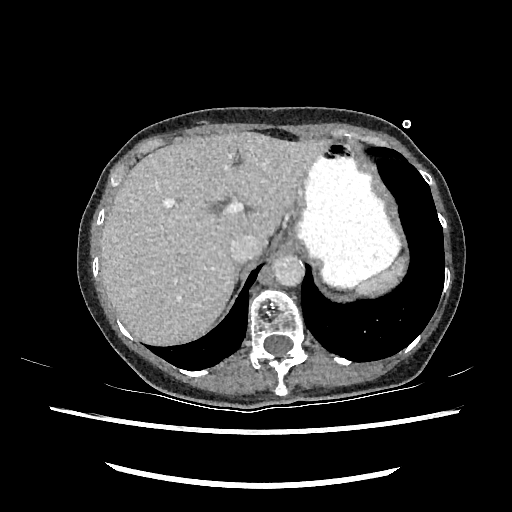

CT image
liver: [x1=101, y1=132, x2=329, y2=343]